Slice 19/92. Computed tomography.
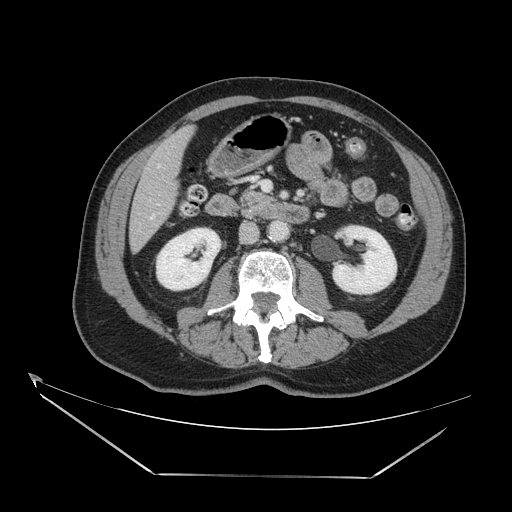
<segmentation>
  <pancreas>246 191 268 202</pancreas>
</segmentation>